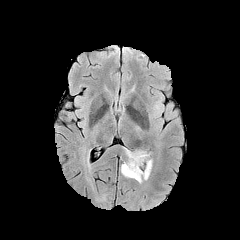
FLAIR MRI.
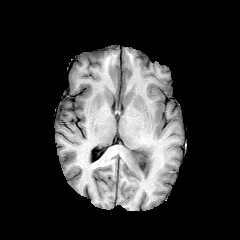
T1-weighted MRI of the same slice.
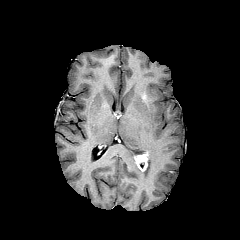
Post-contrast T1-weighted MRI.
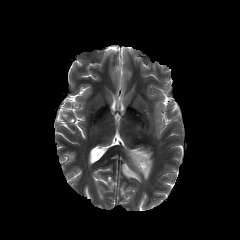
T2-weighted MRI.
Brain; 240x240 px
{"enhancing_tumor": ["(134,152,148,171)"], "edema": ["(121,147,152,183)"]}